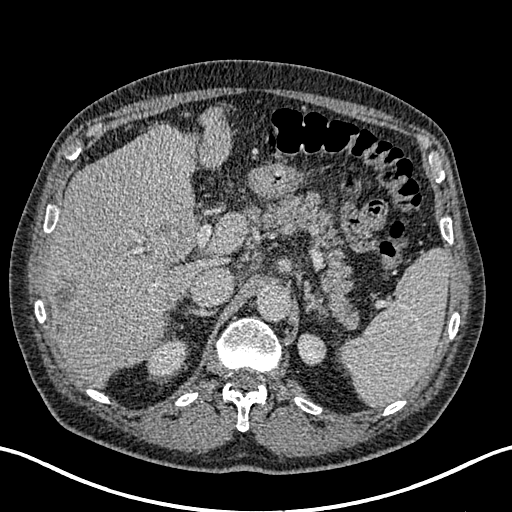
CT scan slice
Segmented structures:
• kidney: bbox=[299, 335, 324, 363]; bbox=[149, 342, 184, 375]
• liver: bbox=[198, 106, 230, 168]; bbox=[45, 124, 247, 387]
• focal liver lesion: bbox=[147, 218, 192, 267]; bbox=[50, 276, 87, 334]; bbox=[130, 342, 148, 358]